Slice index 13; Field of view 400x400 mm; CT slice

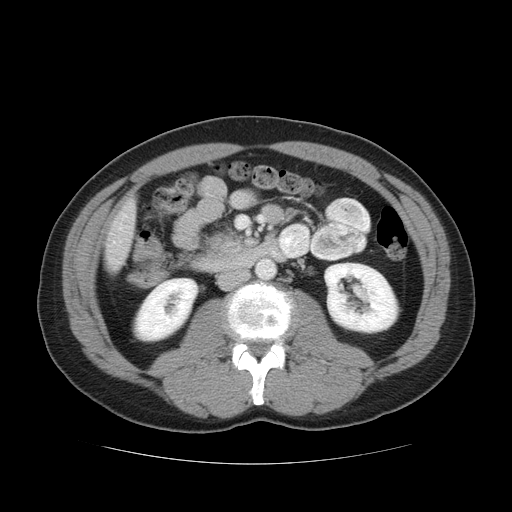

{"pancreatic_tumor": ["217,242,244,254"], "pancreas": ["205,234,241,261"]}